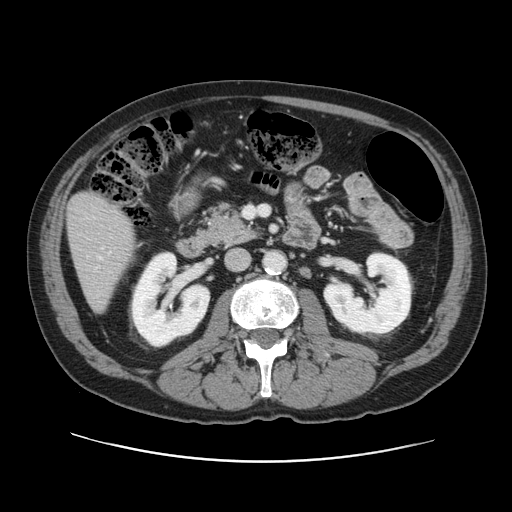 CT | Liver
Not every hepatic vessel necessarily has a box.
- hepatic vessel: 98 256 101 258